Image size 240x240; Slice index 68; Brain
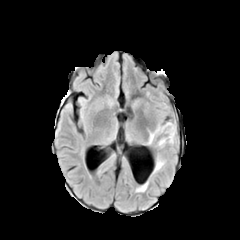
FLAIR MR.
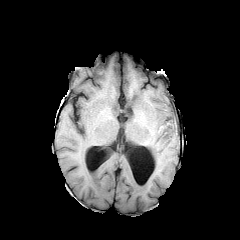
T1-weighted MR.
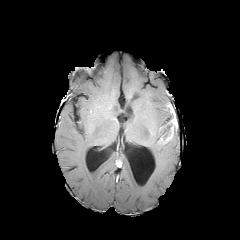
Same slice, post-contrast T1-weighted magnetic resonance.
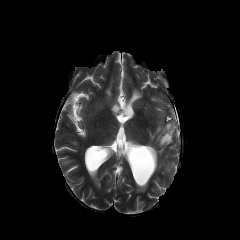
T2-weighted MR image.
{"enhancing_tumor": ["161, 124, 175, 143"], "edema": ["136, 180, 148, 192", "153, 155, 165, 173", "147, 122, 177, 147"]}